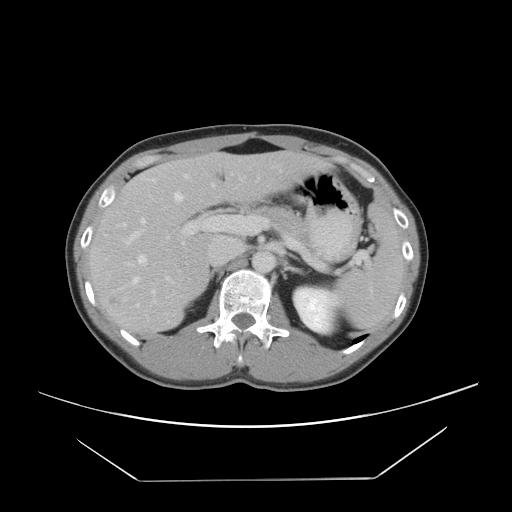 Computed tomography. Image size 512x512. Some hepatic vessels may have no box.
Largest 15 of 17 hepatic vessel regions = l=214, t=237, r=223, b=240; l=141, t=219, r=145, b=223; l=239, t=176, r=244, b=179; l=125, t=263, r=133, b=265; l=117, t=223, r=125, b=226; l=123, t=229, r=143, b=244; l=152, t=289, r=155, b=293; l=132, t=277, r=139, b=283; l=184, t=174, r=188, b=177; l=146, t=179, r=155, b=181; l=174, t=192, r=182, b=202; l=141, t=175, r=144, b=179; l=137, t=254, r=146, b=264; l=165, t=276, r=173, b=283; l=182, t=226, r=194, b=234.